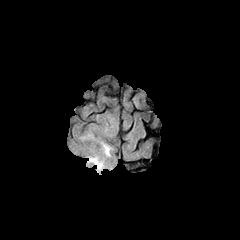
FLAIR MRI.
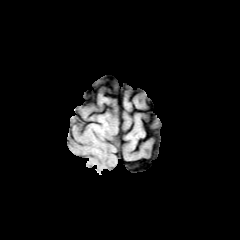
T1-weighted MR image of the same slice.
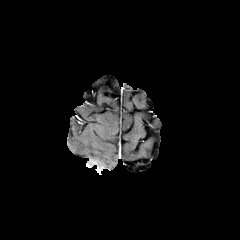
Post-contrast T1-weighted magnetic resonance.
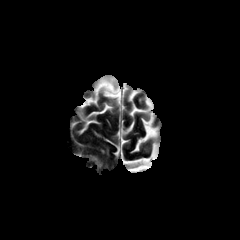
T2-weighted MR.
Head | Image size 240x240
{"edema": ["[x1=82, y1=132, x2=94, y2=140]", "[x1=88, y1=138, x2=113, y2=169]"]}